Field of view 240 mm wide, 1.00 mm slice spacing | Brain
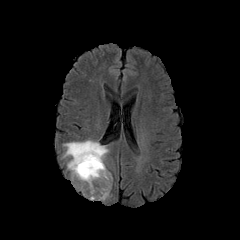
FLAIR magnetic resonance.
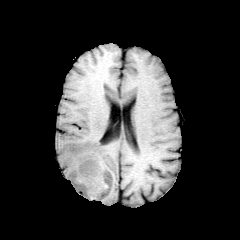
T1-weighted MR.
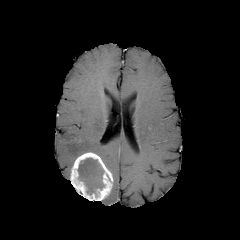
Post-contrast T1-weighted magnetic resonance of the same slice.
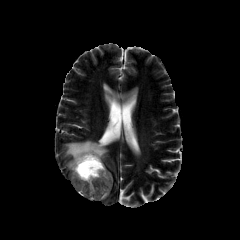
T2-weighted MR.
{"enhancing_tumor": ["rect(70, 152, 112, 200)"], "edema": ["rect(62, 139, 109, 172)"], "non-enhancing_tumor_core": ["rect(77, 157, 104, 194)"]}